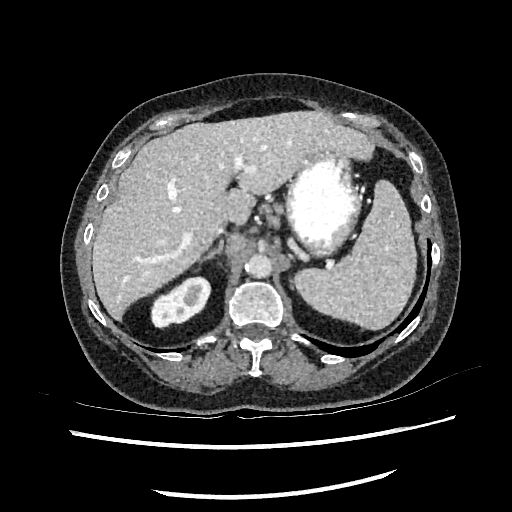 CT

The liver lies within (left=93, top=110, right=374, bottom=320). The kidney is at (left=152, top=278, right=209, bottom=326).